CT image, Slice index 41, 512x512 px, Abdomen

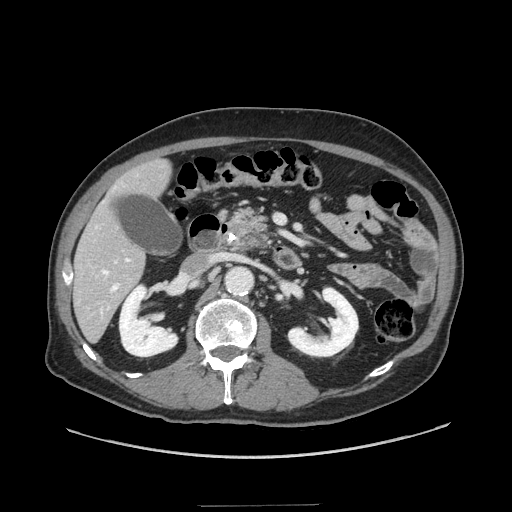

pancreas: 230, 209, 264, 235 | pancreatic tumor: 231, 222, 260, 244